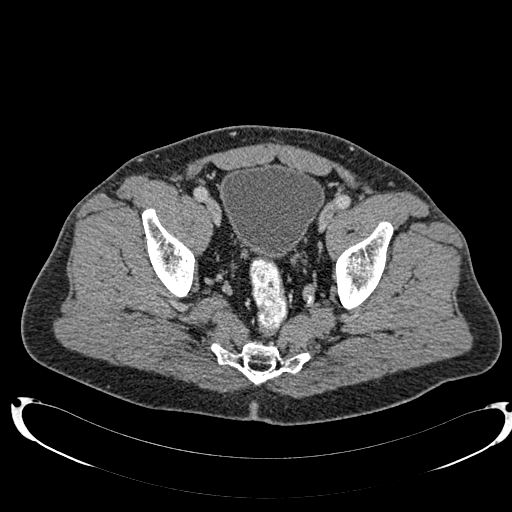

CT slice, 512x512
Urinary bladder: bounding box box(220, 162, 324, 260).